CT slice | Field of view 487 mm wide, 3.75 mm slice spacing | Abdomen | Slice index 19
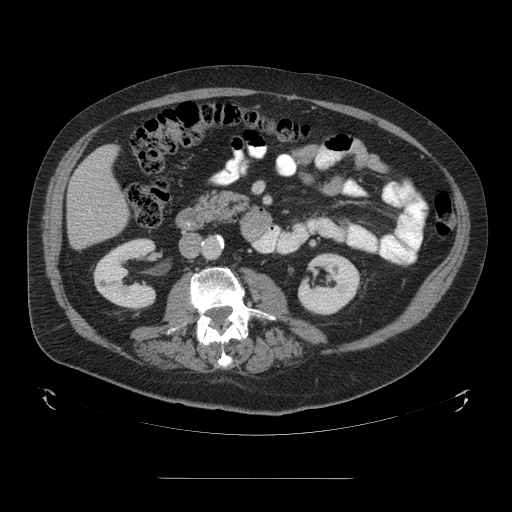

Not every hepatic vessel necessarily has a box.
Hepatic vessel: <bbox>81, 214, 87, 218</bbox>, <bbox>89, 210, 92, 217</bbox>.